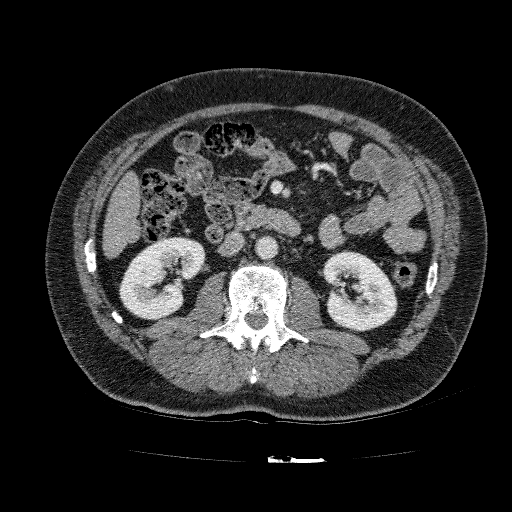
Image size 512x512. CT image.

2 kidney regions are located at 324:252:396:330, 120:238:204:318. The liver is at 103:171:140:256.